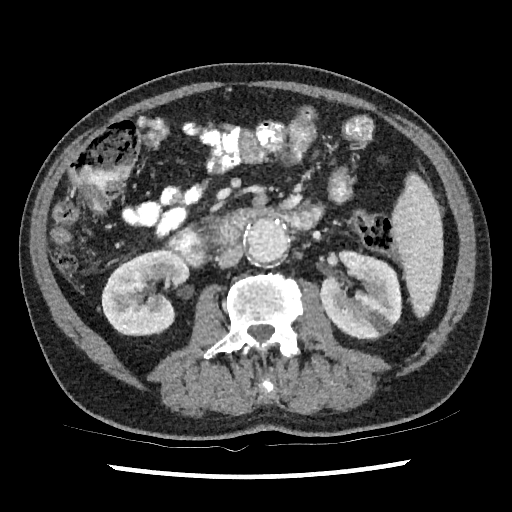
CT slice, Abdomen
Kidney = (left=102, top=250, right=188, bottom=334), (left=328, top=253, right=336, bottom=264), (left=320, top=251, right=401, bottom=338).